CT scan slice; Slice index 35; Abdomen

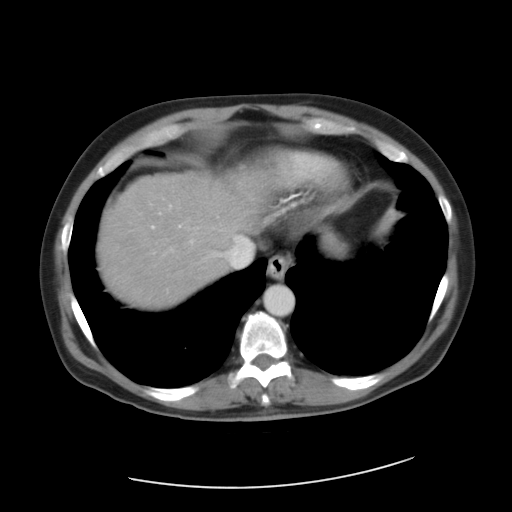
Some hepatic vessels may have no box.
{"hepatic_vessel": ["[x1=152, y1=225, x2=153, y2=228]", "[x1=169, y1=204, x2=171, y2=208]", "[x1=227, y1=236, x2=251, y2=267]", "[x1=205, y1=252, x2=221, y2=258]", "[x1=170, y1=248, x2=173, y2=251]", "[x1=178, y1=225, x2=180, y2=226]", "[x1=190, y1=239, x2=193, y2=243]"]}